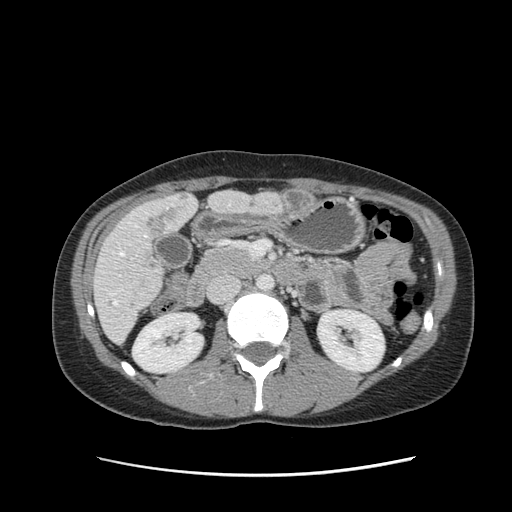 CT.

Pancreas: bounding box (left=198, top=247, right=266, bottom=278).